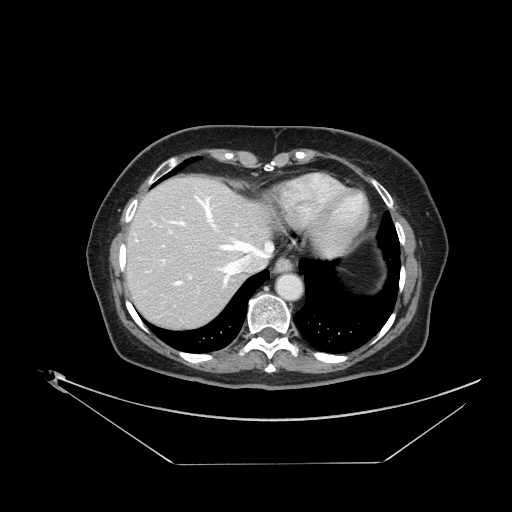
Computed tomography

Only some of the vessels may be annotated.
Hepatic vessel — (216, 237, 273, 286), (168, 230, 172, 233), (162, 245, 163, 246), (160, 225, 161, 227), (194, 195, 218, 231), (173, 281, 182, 285), (162, 260, 164, 262), (167, 220, 186, 225), (188, 275, 191, 278).